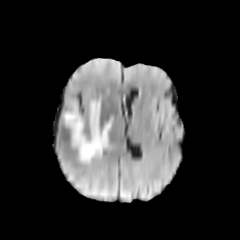
FLAIR MR.
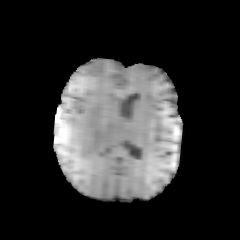
T1-weighted MR.
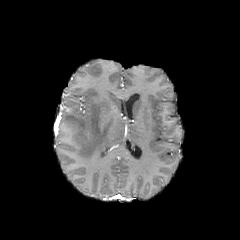
Post-contrast T1-weighted MRI of the same slice.
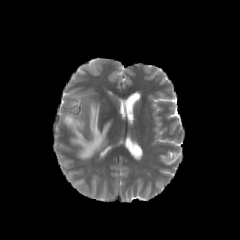
Same slice, T2-weighted magnetic resonance.
edema:
  - rect(64, 100, 113, 163)